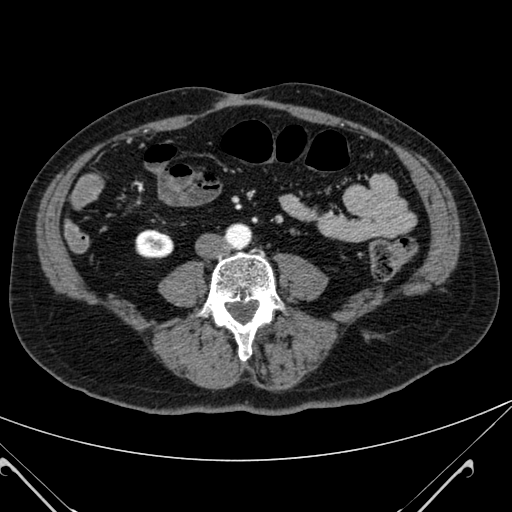

512x512. CT slice. The kidney is bounded by 137, 231, 172, 256.